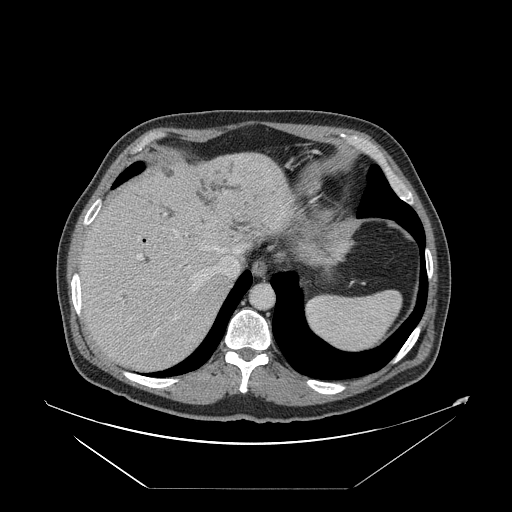 CT scan slice. Abdomen.
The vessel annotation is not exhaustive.
hepatic vessel: (x1=117, y1=297, x2=122, y2=303), (x1=154, y1=333, x2=155, y2=335), (x1=168, y1=229, x2=178, y2=236), (x1=138, y1=237, x2=139, y2=240), (x1=191, y1=244, x2=249, y2=291), (x1=172, y1=317, x2=177, y2=320), (x1=136, y1=254, x2=142, y2=259)